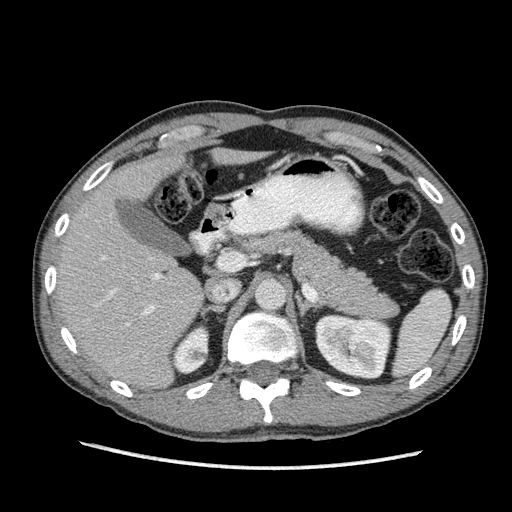
CT

2 kidney regions are bounded by [x1=316, y1=316, x2=389, y2=377], [x1=175, y1=329, x2=206, y2=372]. 2 liver regions are located at [x1=209, y1=147, x2=259, y2=164], [x1=53, y1=151, x2=205, y2=390].